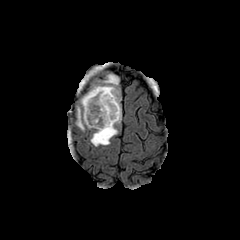
FLAIR MRI.
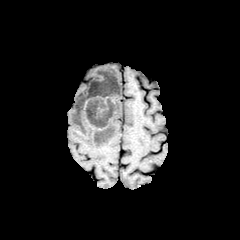
T1-weighted MRI.
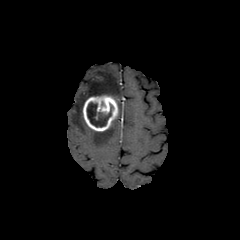
Same slice, post-contrast T1-weighted MRI.
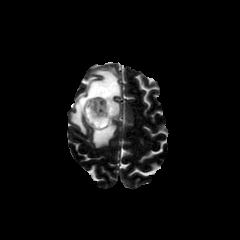
T2-weighted MR.
Image size 240x240 | Brain
enhancing_tumor:
  - [83, 94, 118, 131]
edema:
  - [73, 64, 120, 133]
  - [90, 118, 118, 147]
non-enhancing_tumor_core:
  - [87, 102, 111, 127]